FLAIR MRI.
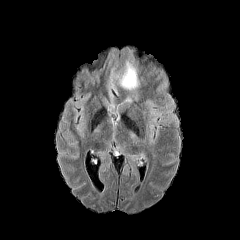
T1-weighted MRI.
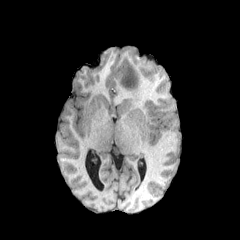
Post-contrast T1-weighted magnetic resonance.
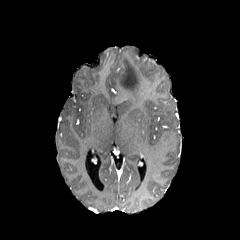
T2-weighted MR image.
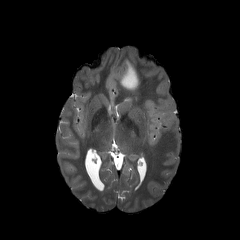
Edema: bounding box [116,63,139,91].